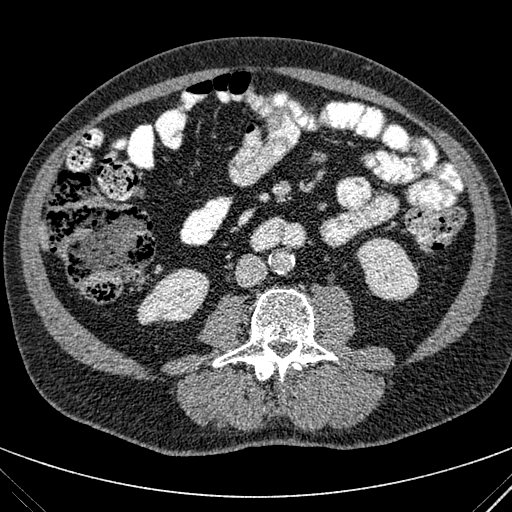
Computed tomography; 512x512
• kidney: [357, 238, 418, 299], [137, 269, 208, 324]
• liver: [39, 224, 46, 249]